FLAIR magnetic resonance.
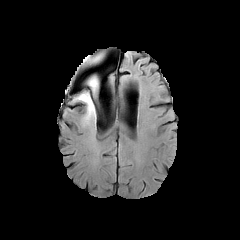
T1-weighted MR.
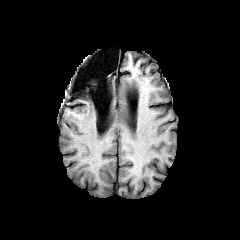
Post-contrast T1-weighted MR.
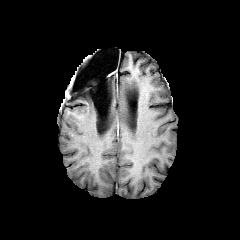
T2-weighted MR image.
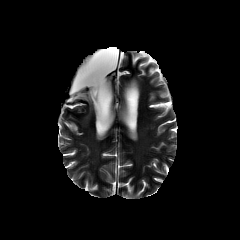
Head
Non-enhancing tumor core at 84:56:95:65, 88:76:98:99.
Edema at 72:86:97:126.